Computed tomography 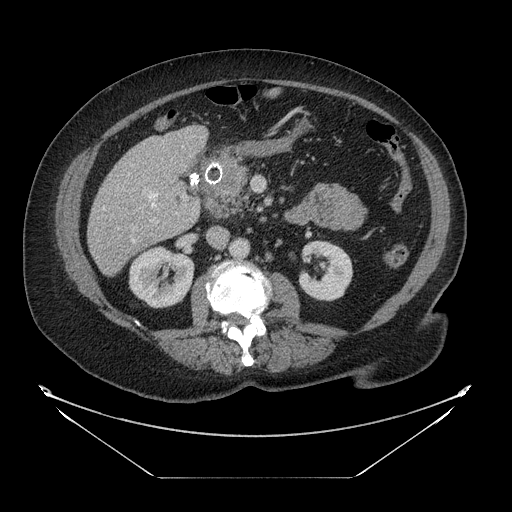 {
  "pancreatic_tumor": [
    "(222,169,238,193)"
  ],
  "pancreas": [
    "(204,169,248,217)"
  ]
}